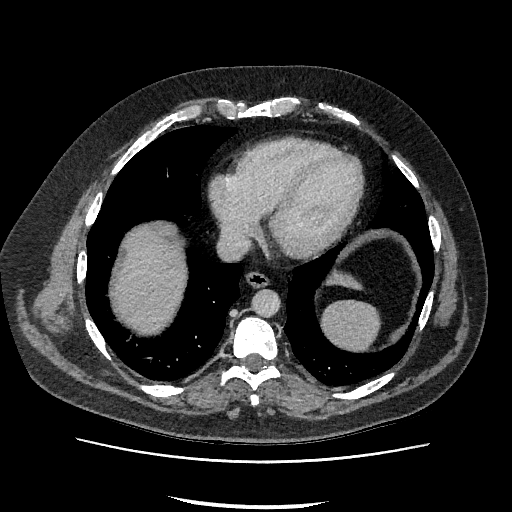
CT. 2 liver regions appear at (x1=328, y1=275, x2=360, y2=288), (x1=115, y1=226, x2=185, y2=332).